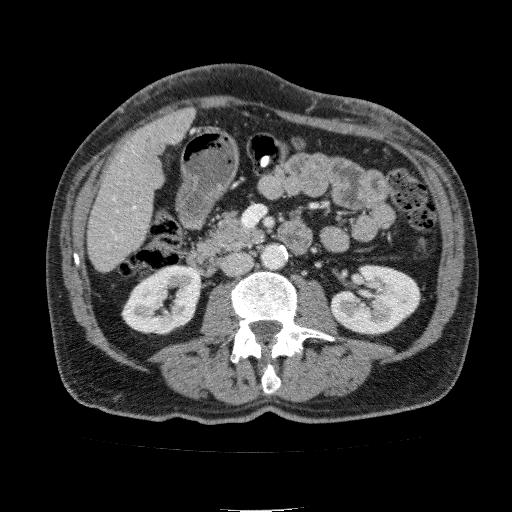 Image size 512x512, CT scan slice
{"kidney": ["bbox(332, 266, 418, 333)", "bbox(123, 266, 200, 333)"], "liver": ["bbox(89, 107, 195, 270)"]}